512x512 | CT slice
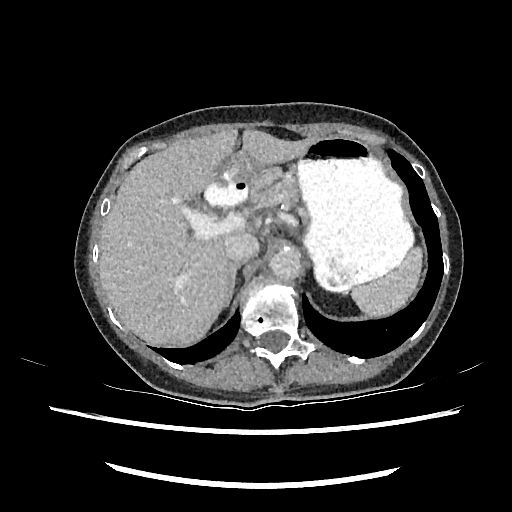 liver:
  - x1=101, y1=130, x2=237, y2=344
  - x1=270, y1=169, x2=280, y2=177
  - x1=243, y1=131, x2=313, y2=164